Slice index 299. Field of view 381 mm wide, 1.50 mm slice spacing. CT image.

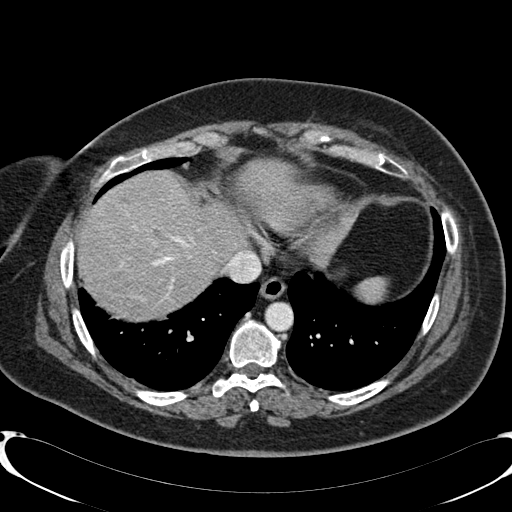 3 liver regions are located at (x1=310, y1=209, x2=356, y2=266), (x1=236, y1=158, x2=297, y2=212), (x1=79, y1=172, x2=246, y2=319).